Slice 74/155
FLAIR MR image.
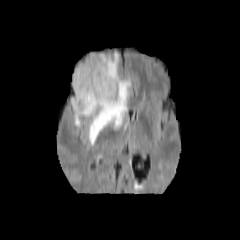
T1-weighted MRI.
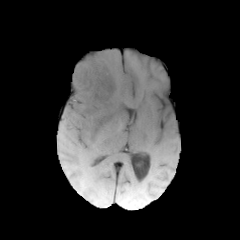
Post-contrast T1-weighted MR.
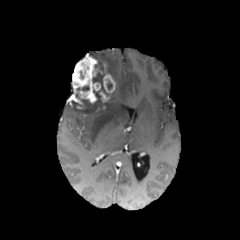
T2-weighted MRI.
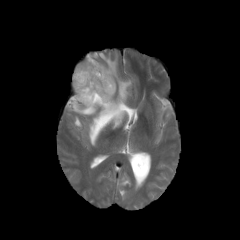
Enhancing tumor — rect(68, 54, 115, 110); rect(99, 91, 109, 103).
Edema — rect(73, 53, 132, 144).
Non-enhancing tumor core — rect(71, 72, 117, 114); rect(89, 53, 108, 72).